CT image 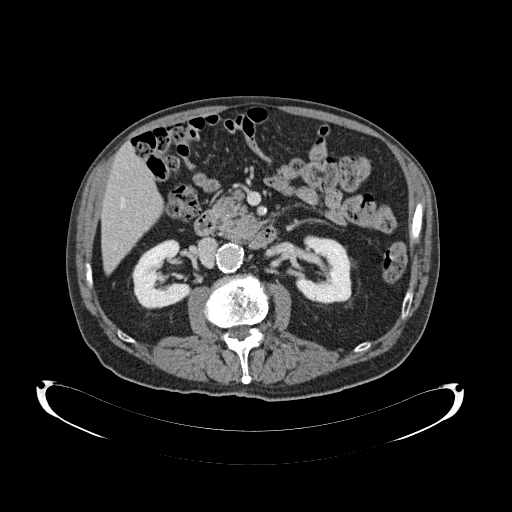
* pancreas: x1=213, y1=189, x2=260, y2=245